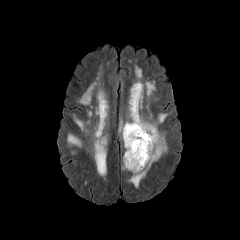
FLAIR MR image.
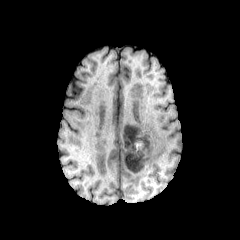
Same slice, T1-weighted MR.
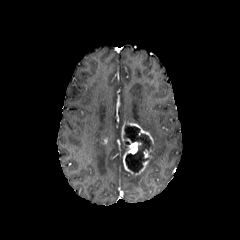
Post-contrast T1-weighted MR of the same slice.
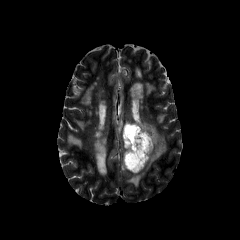
T2-weighted magnetic resonance.
Head.
Findings:
* non-enhancing tumor core: (123,125,153,173)
* edema: (92,88,108,176), (127,65,167,188), (145,82,154,101), (74,117,88,133), (67,135,82,147), (77,83,100,106)
* enhancing tumor: (143,148,152,158), (135,159,148,174), (121,121,153,144), (123,142,141,173)